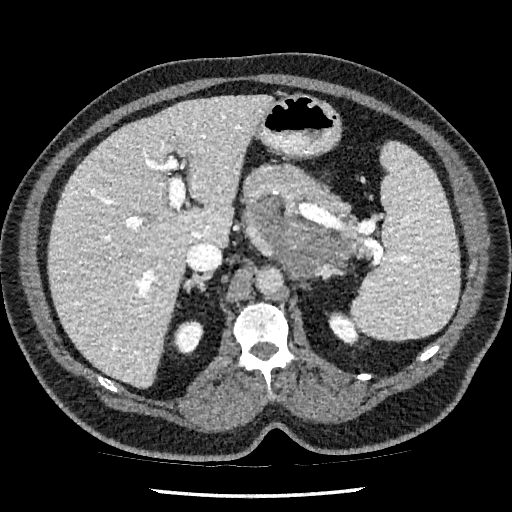 CT scan slice; Liver; 512x512 px

Annotated regions:
- kidney: 176:322:201:351, 330:316:356:341
- liver: 48:96:272:386